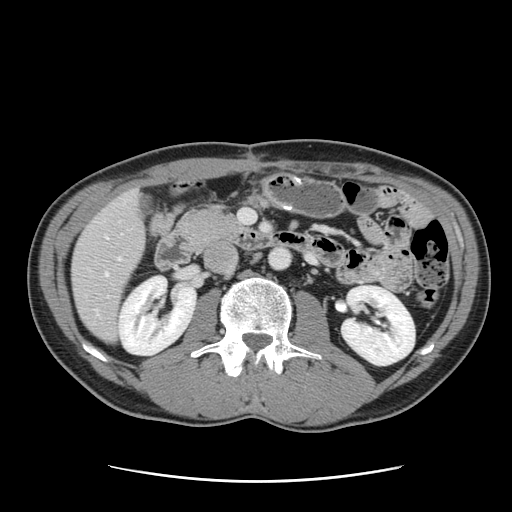

CT scan slice
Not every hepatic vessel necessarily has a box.
Hepatic vessel = left=105, top=236, right=107, bottom=238; left=105, top=272, right=107, bottom=275; left=117, top=257, right=120, bottom=259; left=107, top=295, right=108, bottom=296.